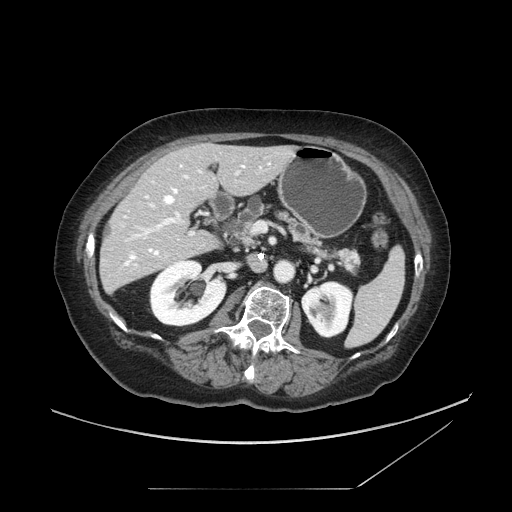 CT image, Abdomen, 512x512 px
Pancreas: (x1=331, y1=249, x2=359, y2=271), (x1=279, y1=213, x2=325, y2=254), (x1=227, y1=196, x2=264, y2=245).